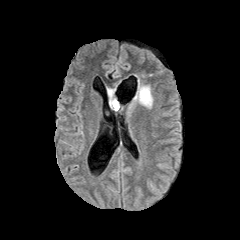
FLAIR MR.
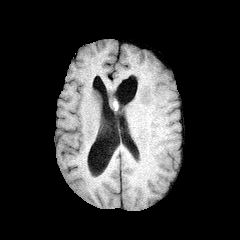
Same slice, T1-weighted MRI.
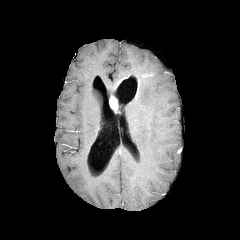
Post-contrast T1-weighted MRI of the same slice.
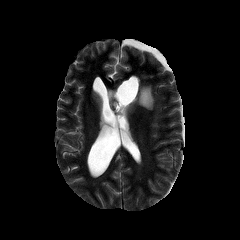
T2-weighted MR image.
240x240 | Head
2 edema regions appear at region(127, 78, 153, 109); region(107, 87, 124, 111). The enhancing tumor is bounded by region(109, 96, 117, 110).